512x512 px | CT
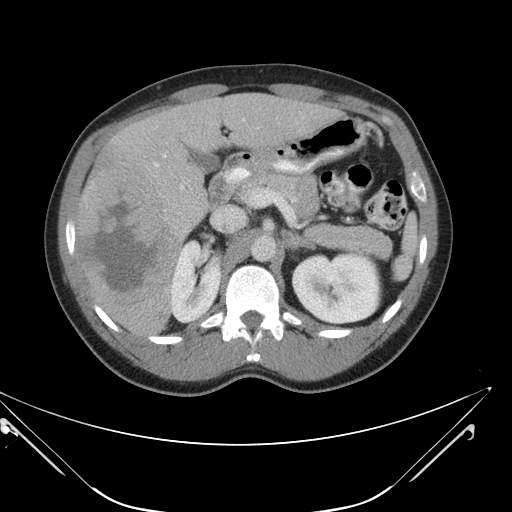

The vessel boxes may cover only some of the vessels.
Hepatic vessel at 242,118,244,120; 163,154,165,157; 180,185,183,188; 212,207,243,230; 154,163,158,166.
Liver tumor at 76,146,181,335.